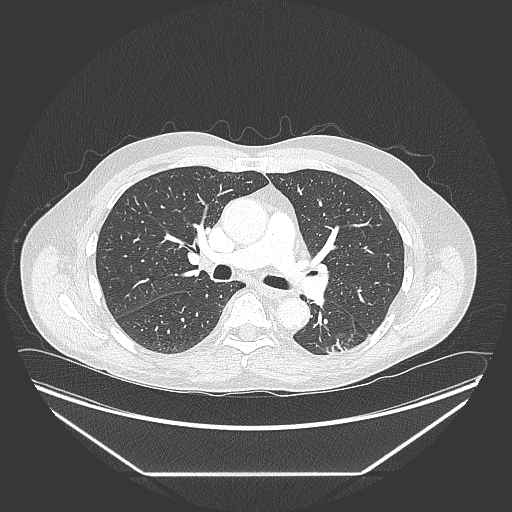
CT slice, Thorax
Annotated regions:
• lung tumor: [x1=322, y1=333, x2=353, y2=354]